FLAIR magnetic resonance.
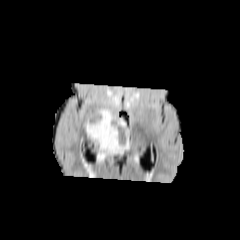
T1-weighted MR image.
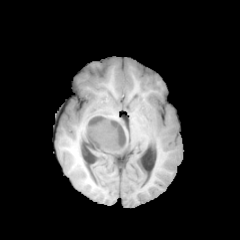
Post-contrast T1-weighted MR.
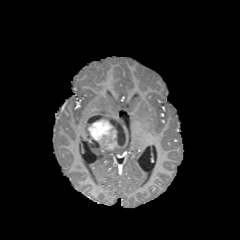
T2-weighted magnetic resonance.
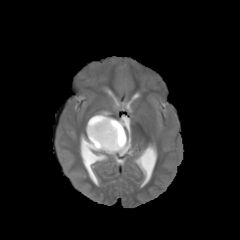
Brain; 240x240 px
{"non-enhancing_tumor_core": ["box=[83, 112, 128, 150]"], "edema": ["box=[92, 144, 128, 155]"], "enhancing_tumor": ["box=[86, 117, 118, 151]"]}